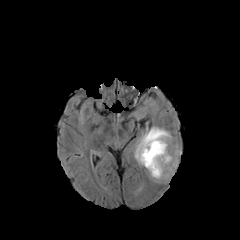
FLAIR magnetic resonance.
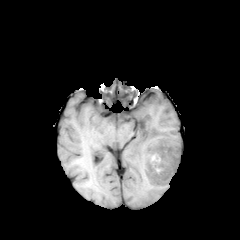
Same slice, T1-weighted MRI.
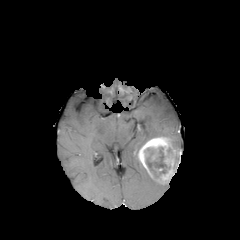
Post-contrast T1-weighted MRI of the same slice.
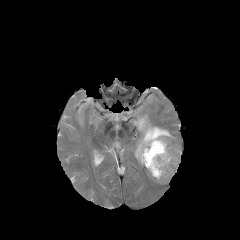
Same slice, T2-weighted MR image.
Brain | Image size 240x240
The edema lies within x1=130, y1=121, x2=181, y2=167. The non-enhancing tumor core is located at x1=145, y1=147, x2=179, y2=179. 2 enhancing tumor regions appear at x1=157, y1=155, x2=175, y2=182; x1=138, y1=137, x2=172, y2=178.